Slice 79/155
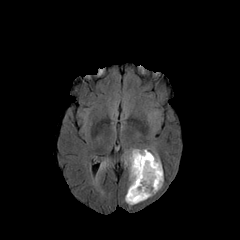
FLAIR magnetic resonance.
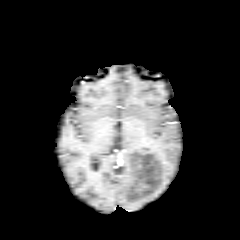
T1-weighted magnetic resonance of the same slice.
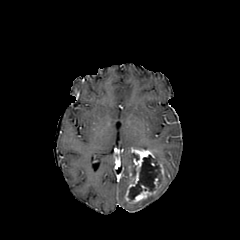
Same slice, post-contrast T1-weighted MR image.
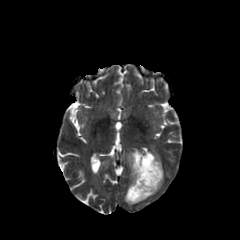
Same slice, T2-weighted MR.
non-enhancing tumor core: {"x1": 128, "y1": 155, "x2": 161, "y2": 200} | enhancing tumor: {"x1": 154, "y1": 176, "x2": 159, "y2": 190}, {"x1": 131, "y1": 185, "x2": 154, "y2": 202}, {"x1": 126, "y1": 149, "x2": 154, "y2": 200} | edema: {"x1": 98, "y1": 160, "x2": 108, "y2": 170}, {"x1": 123, "y1": 150, "x2": 134, "y2": 190}, {"x1": 130, "y1": 147, "x2": 161, "y2": 164}, {"x1": 124, "y1": 174, "x2": 163, "y2": 205}